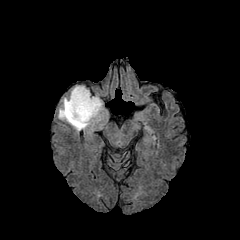
FLAIR MRI.
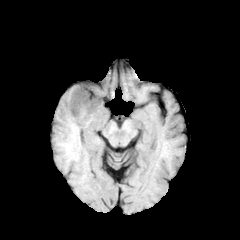
Same slice, T1-weighted magnetic resonance.
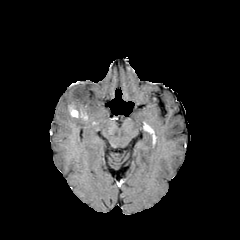
Post-contrast T1-weighted MR image of the same slice.
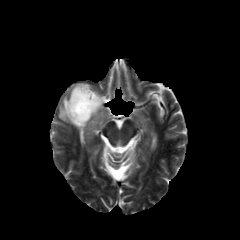
T2-weighted magnetic resonance.
240x240.
Annotated regions:
* enhancing tumor: x1=67, y1=102, x2=89, y2=120
* edema: x1=58, y1=85, x2=103, y2=132